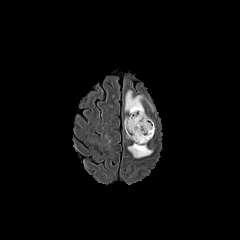
FLAIR MR image.
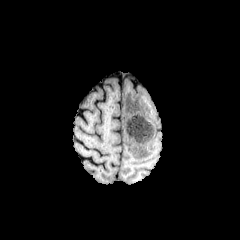
T1-weighted MRI of the same slice.
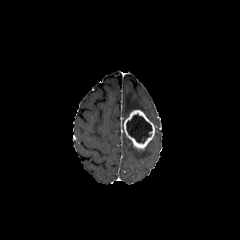
Same slice, post-contrast T1-weighted MRI.
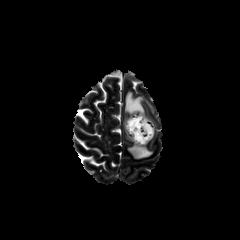
T2-weighted MR image.
Head
2 edema regions are bounded by (124,91,158,120), (128,146,154,158). The non-enhancing tumor core is bounded by (126,113,152,143). The enhancing tumor is at (123,109,154,149).